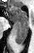 MR image
posterior hippocampus: 15 21 27 43 | anterior hippocampus: 11 7 28 21